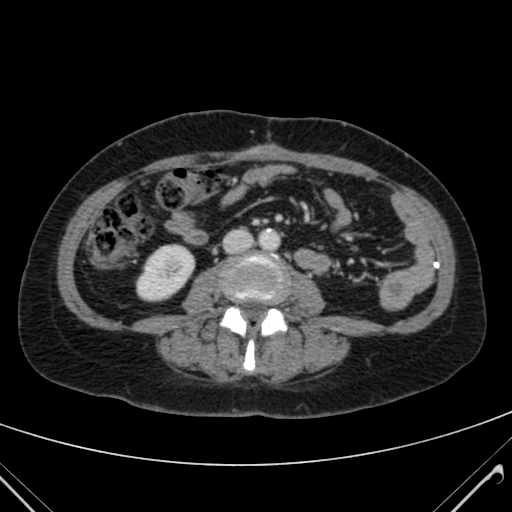 Abdomen. CT image. Image size 512x512.

The kidney is located at x1=138, y1=246, x2=193, y2=298.